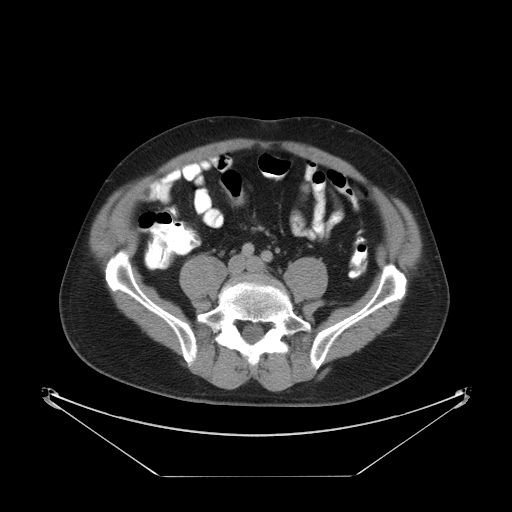

CT image
Annotated regions:
- colon tumor: <box>219,182,244,206</box>